Slice 58 of 101; CT; 512x512 px; Field of view 500x500 mm 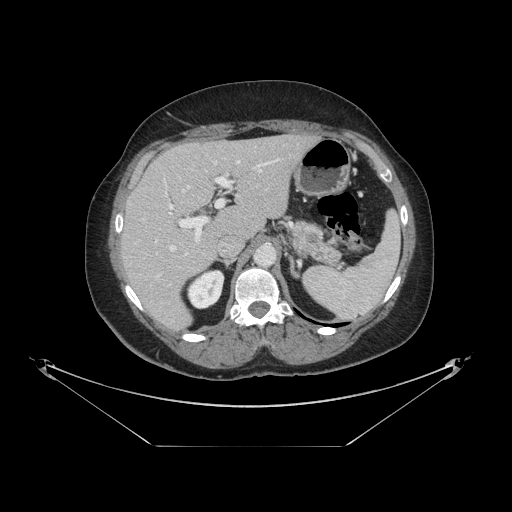

- pancreatic tumor: [305,232,317,243]
- pancreas: [293,220,341,264]